MRI
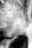
The posterior hippocampus lies within l=6, t=39, r=13, b=42.